Liver; Slice 34/55; CT

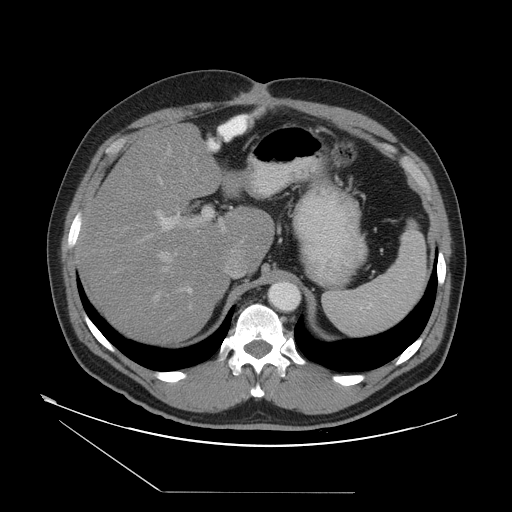
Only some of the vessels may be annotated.
10 hepatic vessel regions are located at (143, 235, 150, 239), (219, 219, 225, 232), (166, 149, 170, 155), (158, 178, 161, 184), (189, 307, 190, 309), (178, 288, 191, 292), (156, 211, 179, 230), (163, 266, 167, 271), (159, 253, 176, 263), (153, 293, 159, 301).